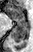

MR image, 33x52

{
  "posterior_hippocampus": [
    {"x1": 13, "y1": 22, "x2": 25, "y2": 42}
  ],
  "anterior_hippocampus": [
    {"x1": 9, "y1": 8, "x2": 24, "y2": 21}
  ]
}